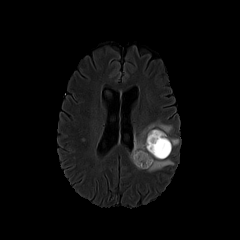
FLAIR MR image.
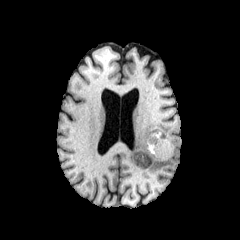
Same slice, T1-weighted MR.
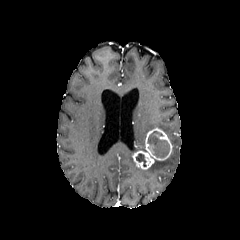
Post-contrast T1-weighted magnetic resonance.
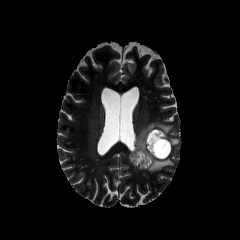
T2-weighted MRI.
Image size 240x240. Brain.
<segmentation>
  <non-enhancing_tumor_core><box>147,133,170,158</box>, <box>135,153,146,167</box></non-enhancing_tumor_core>
  <edema><box>128,147,147,166</box>, <box>135,120,178,146</box>, <box>147,158,173,171</box></edema>
  <enhancing_tumor><box>131,127,173,169</box></enhancing_tumor>
</segmentation>